Image width 34 mm, Medial temporal lobe, Image size 34x51, MR

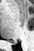 Posterior hippocampus = <bbox>10, 41, 15, 43</bbox>.